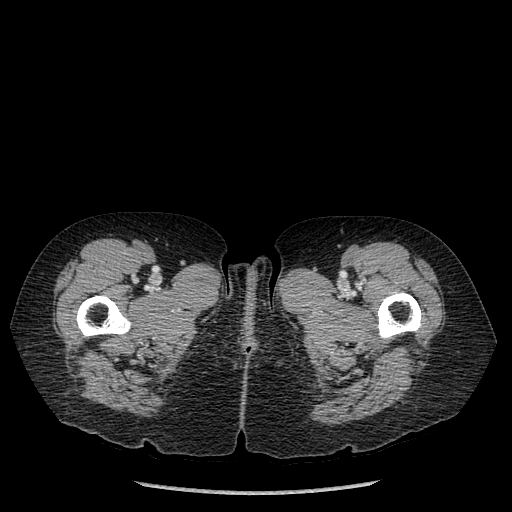

Computed tomography. Bone = left=74, top=296, right=131, bottom=336; left=374, top=293, right=421, bottom=341.